CT scan slice; Abdomen; Slice 378 of 696
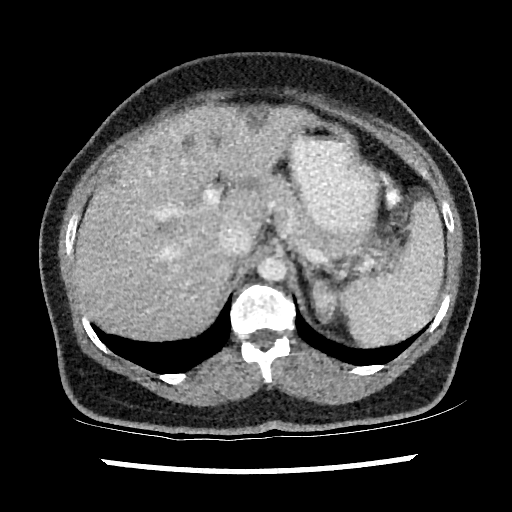
Kidney at {"x1": 322, "y1": 294, "x2": 328, "y2": 304}.
Hepatic lesion at {"x1": 182, "y1": 135, "x2": 195, "y2": 148}, {"x1": 243, "y1": 108, "x2": 268, "y2": 128}, {"x1": 239, "y1": 177, "x2": 257, "y2": 189}, {"x1": 107, "y1": 170, "x2": 118, "y2": 184}.
Liver at {"x1": 73, "y1": 106, "x2": 306, "y2": 338}.